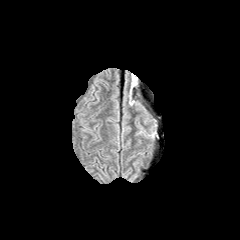
FLAIR MRI.
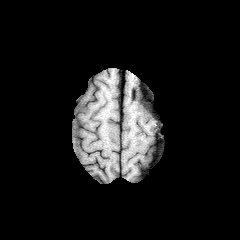
T1-weighted MR image.
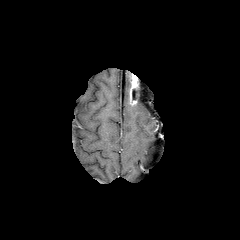
Same slice, post-contrast T1-weighted MRI.
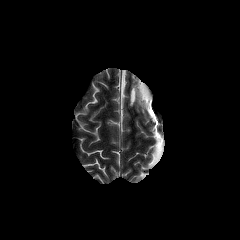
Same slice, T2-weighted MR image.
edema:
  - rect(132, 88, 137, 106)